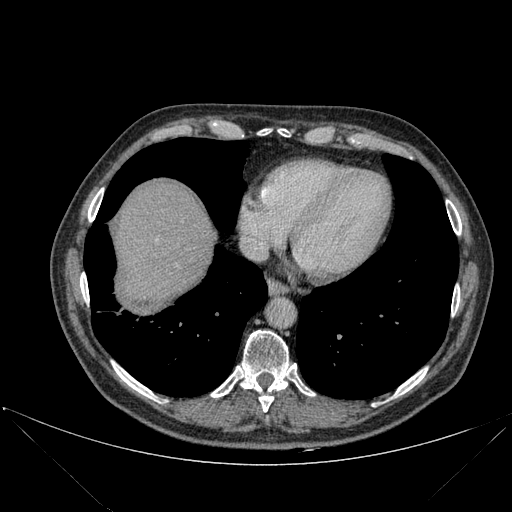

CT scan slice. * lung: {"x1": 84, "y1": 138, "x2": 267, "y2": 396}, {"x1": 296, "y1": 154, "x2": 458, "y2": 399}
* liver: {"x1": 109, "y1": 182, "x2": 217, "y2": 311}
* bone: {"x1": 88, "y1": 188, "x2": 103, "y2": 221}, {"x1": 211, "y1": 330, "x2": 314, "y2": 397}, {"x1": 446, "y1": 200, "x2": 461, "y2": 234}, {"x1": 451, "y1": 286, "x2": 459, "y2": 315}, {"x1": 394, "y1": 368, "x2": 427, "y2": 396}, {"x1": 80, "y1": 272, "x2": 89, "y2": 302}, {"x1": 259, "y1": 396, "x2": 273, "y2": 411}, {"x1": 111, "y1": 361, "x2": 155, "y2": 399}